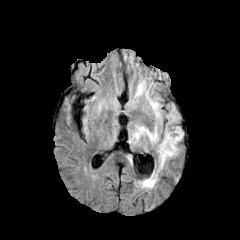
FLAIR MR.
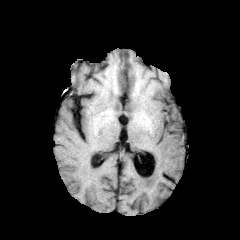
T1-weighted MR of the same slice.
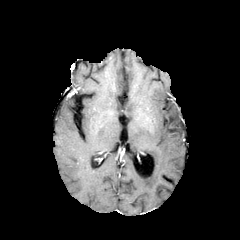
Same slice, post-contrast T1-weighted MRI.
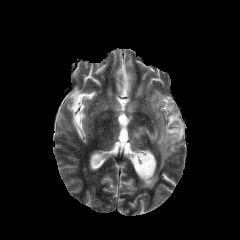
T2-weighted MR image.
2 edema regions appear at 134,81,147,101; 129,93,183,189.